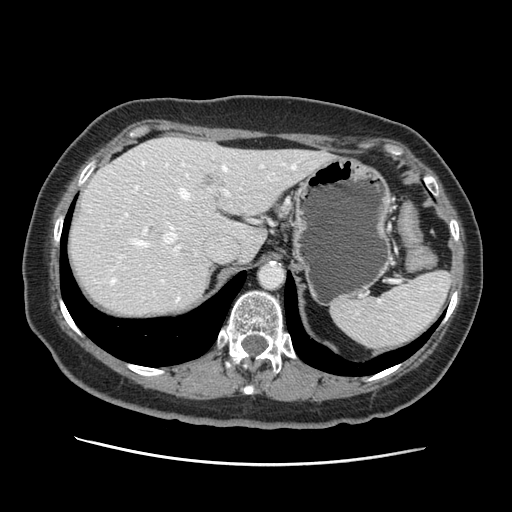

CT image

spleen:
  - (x1=331, y1=272, x2=449, y2=349)